FLAIR MR image.
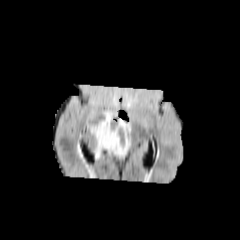
T1-weighted MR image.
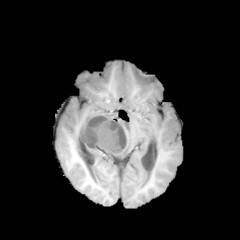
Post-contrast T1-weighted MR.
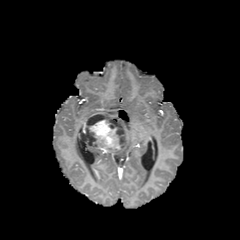
T2-weighted MRI.
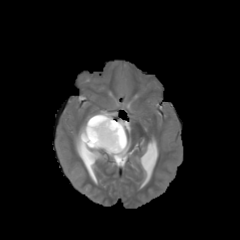
The non-enhancing tumor core lies within [x1=80, y1=112, x2=129, y2=153]. The edema is at [x1=109, y1=148, x2=127, y2=156]. The enhancing tumor is bounded by [x1=88, y1=119, x2=122, y2=151].